Image width 438 mm; Abdomen; Computed tomography 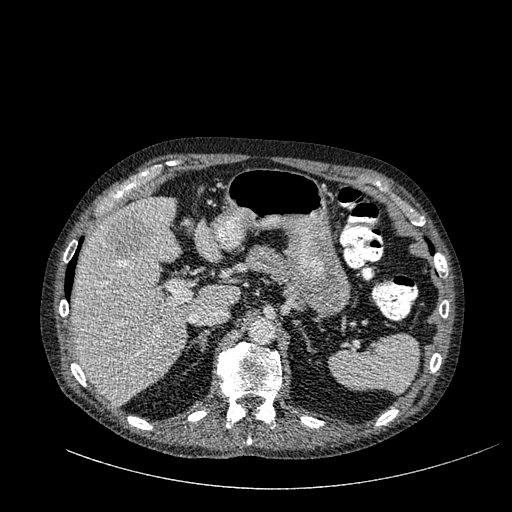
focal_liver_lesion:
  - 105,214,152,260
liver:
  - 71,199,239,403
  - 195,221,220,261